Brain. 240x240 px. Image width 240 mm.
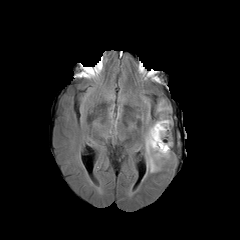
FLAIR MRI.
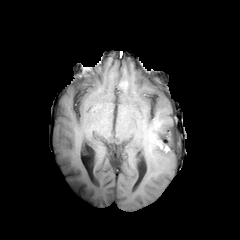
Same slice, T1-weighted MR.
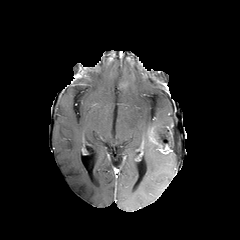
Post-contrast T1-weighted MR image.
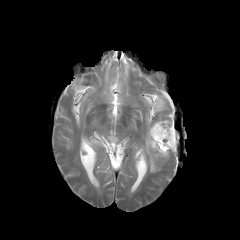
T2-weighted MR image.
{"edema": ["region(108, 104, 117, 125)", "region(117, 96, 123, 113)", "region(140, 100, 172, 173)", "region(143, 98, 149, 111)", "region(104, 86, 115, 101)"], "non-enhancing_tumor_core": ["region(156, 127, 173, 151)"], "enhancing_tumor": ["region(149, 129, 170, 154)"]}